Slice index 15; Liver; CT image; Image width 388 mm
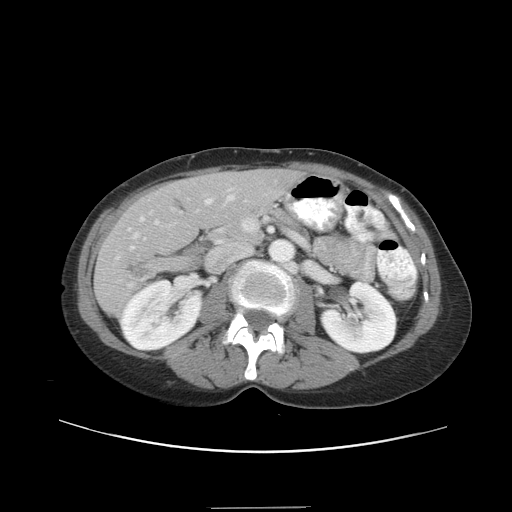 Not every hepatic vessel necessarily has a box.
Liver tumor = bbox=[128, 263, 147, 276].
Hepatic vessel = bbox=[130, 246, 134, 249]; bbox=[179, 211, 180, 213]; bbox=[205, 199, 212, 204]; bbox=[133, 232, 138, 238]; bbox=[155, 220, 158, 224]; bbox=[140, 217, 144, 220]; bbox=[143, 237, 145, 239]; bbox=[128, 228, 130, 230]; bbox=[128, 283, 132, 286]; bbox=[149, 211, 151, 214]; bbox=[224, 188, 234, 205].